Slice 72/155. Head.
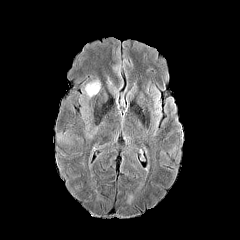
FLAIR MRI.
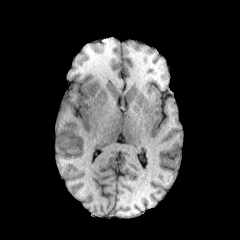
T1-weighted magnetic resonance.
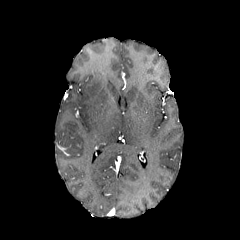
Post-contrast T1-weighted MR.
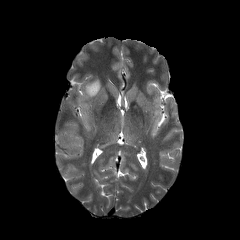
T2-weighted MR.
The edema is located at box(84, 79, 101, 98).